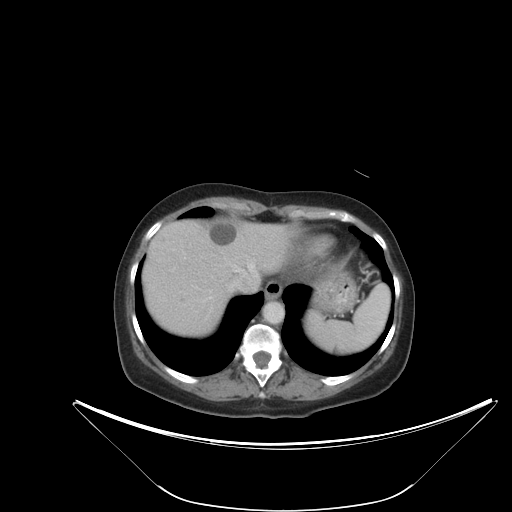

Computed tomography, 512x512 px, Abdomen
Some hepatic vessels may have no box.
hepatic_vessel:
  - l=247, t=261, r=258, b=288
  - l=230, t=264, r=245, b=275
  - l=219, t=290, r=222, b=293
  - l=245, t=287, r=249, b=287